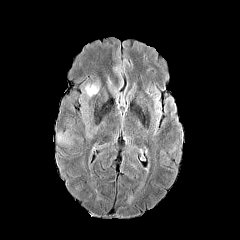
FLAIR MR.
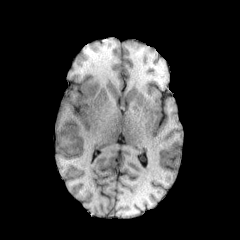
T1-weighted MR image.
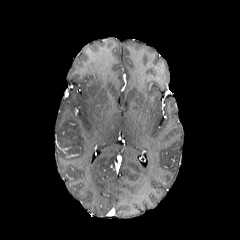
Post-contrast T1-weighted magnetic resonance.
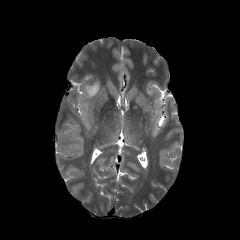
T2-weighted magnetic resonance.
Head.
Edema: bounding box rect(84, 79, 101, 98); rect(57, 131, 68, 143).